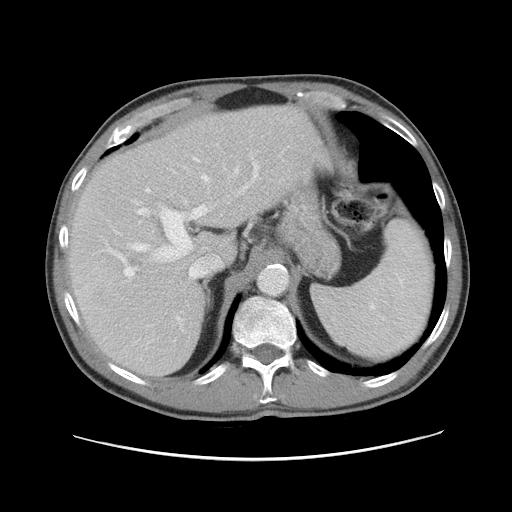
CT scan slice
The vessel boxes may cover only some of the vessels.
hepatic_vessel:
  - box(138, 208, 149, 214)
  - box(230, 167, 238, 175)
  - box(202, 175, 210, 181)
  - box(193, 157, 199, 161)
  - box(241, 162, 258, 191)
  - box(176, 316, 182, 328)
  - box(145, 188, 149, 192)
  - box(153, 205, 207, 261)
  - box(128, 243, 149, 251)
  - box(171, 169, 175, 172)
  - box(100, 248, 135, 281)